Abdomen; CT image
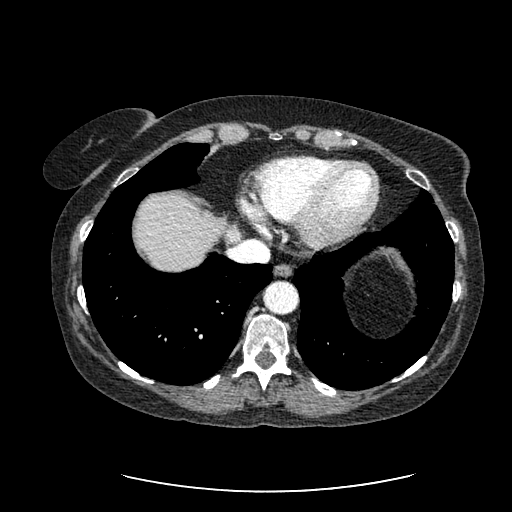 Liver — <box>134,195,241,271</box>.